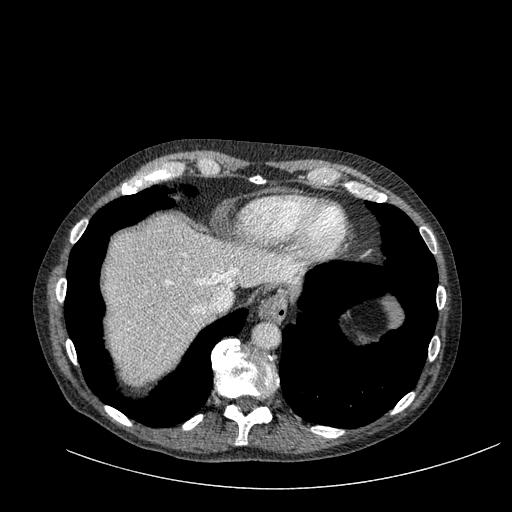
Computed tomography. Liver.

<segmentation>
  <liver>(105, 214, 302, 383)</liver>
</segmentation>